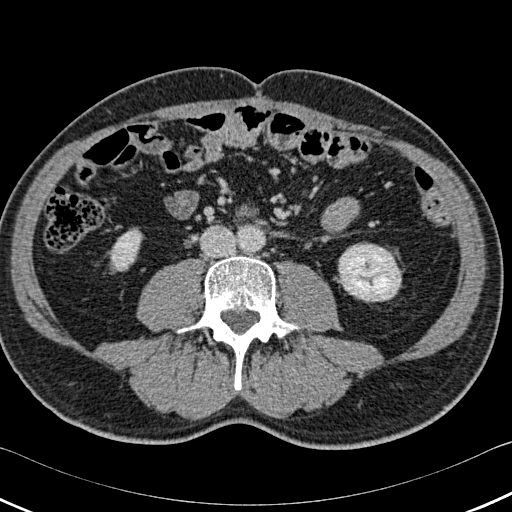

Computed tomography. * bone: (left=177, top=256, right=298, bottom=390)
* kidney: (left=339, top=245, right=400, bottom=300), (left=111, top=230, right=140, bottom=270)